512x512 px | CT image
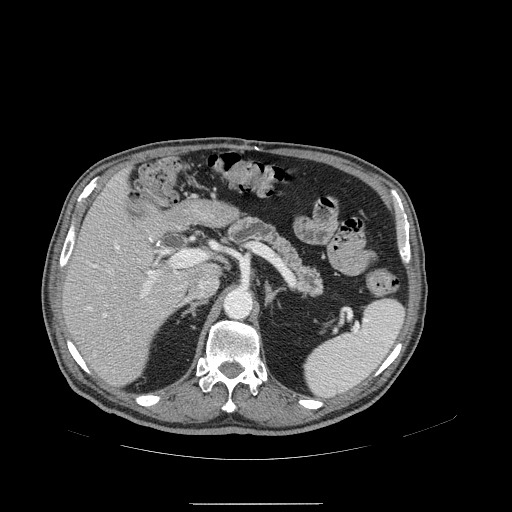

<segmentation>
  <pancreas>[x1=223, y1=215, x2=328, y2=300]</pancreas>
</segmentation>